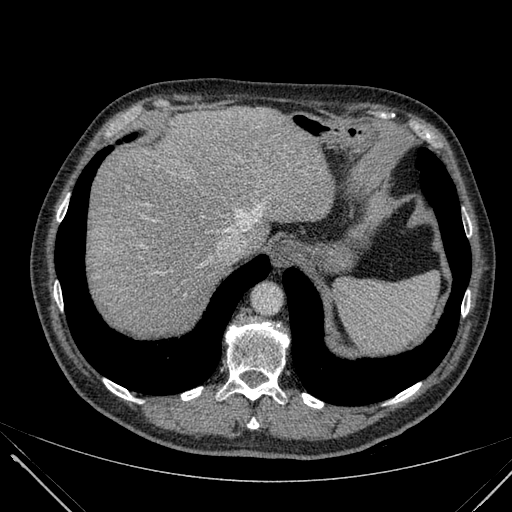
Liver. Computed tomography. liver:
  - [86, 106, 328, 337]